FLAIR MR image.
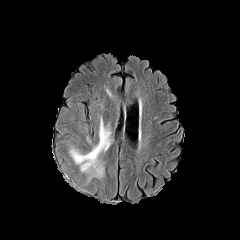
T1-weighted MR image.
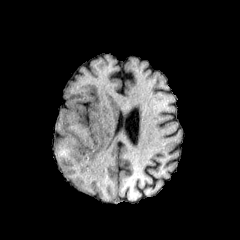
Post-contrast T1-weighted MR.
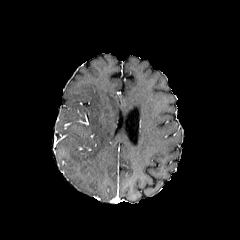
T2-weighted MR image.
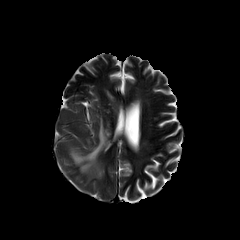
Image size 240x240
{"edema": [{"x1": 70, "y1": 117, "x2": 110, "y2": 178}]}